MR image, Slice 22/38, 36x49 px, Medial temporal lobe

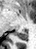
Posterior hippocampus at <box>13,31,27,40</box>.